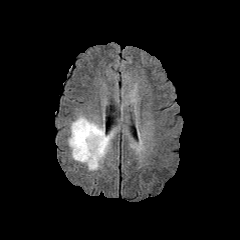
FLAIR magnetic resonance.
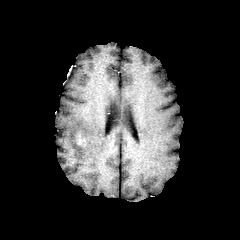
T1-weighted magnetic resonance.
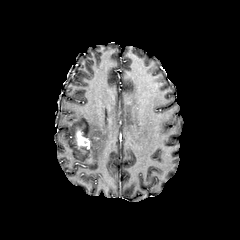
Post-contrast T1-weighted MR of the same slice.
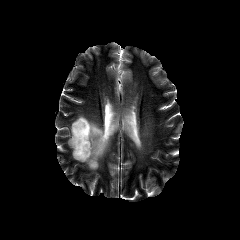
T2-weighted MR.
Findings:
* edema: bbox(67, 114, 117, 171)
* enhancing tumor: bbox(76, 131, 89, 148)